240x240 px
FLAIR MRI.
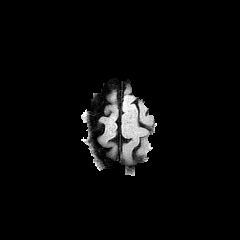
T1-weighted magnetic resonance.
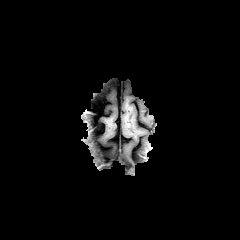
Post-contrast T1-weighted MR.
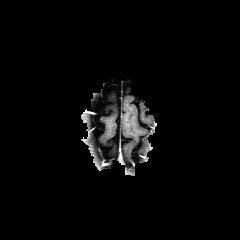
T2-weighted MRI.
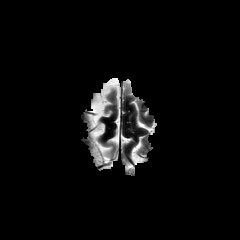
Non-enhancing tumor core = (x1=124, y1=106, x2=131, y2=121).